512x512 | Slice index 207 | CT

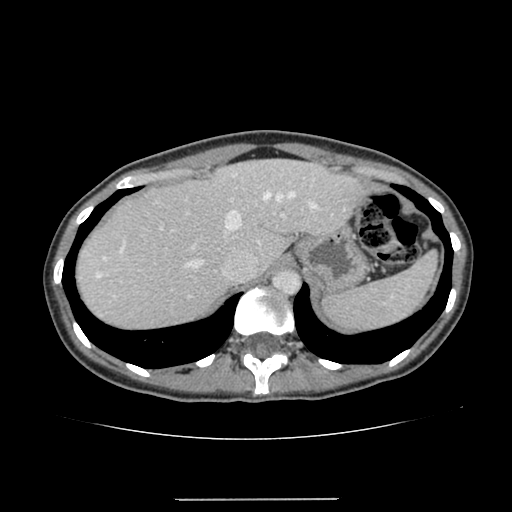
The liver lies within (left=77, top=160, right=372, bottom=331).